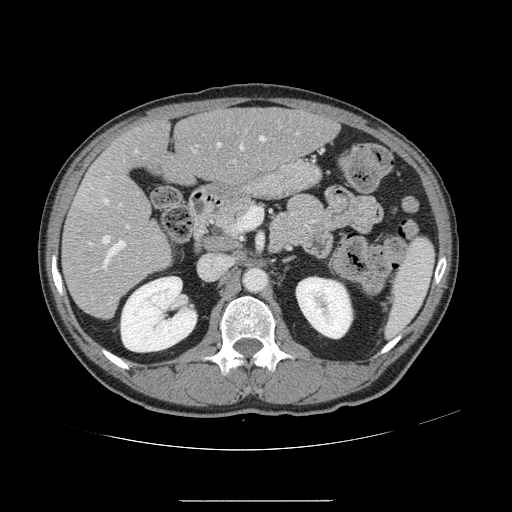
CT slice
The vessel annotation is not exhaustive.
{"hepatic_vessel": ["(136, 149, 137, 151)", "(103, 236, 109, 243)", "(119, 204, 120, 205)", "(103, 198, 107, 202)", "(107, 177, 109, 178)", "(218, 143, 220, 145)", "(102, 241, 124, 269)", "(110, 296, 111, 297)", "(261, 136, 265, 139)", "(127, 226, 128, 227)", "(240, 144, 242, 149)", "(88, 242, 91, 244)", "(90, 186, 93, 188)"]}